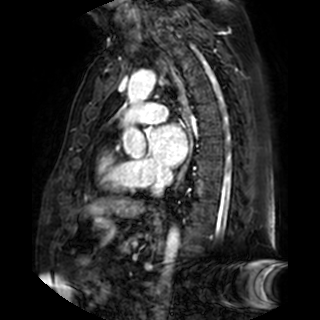 Cardiac, MR image
* left atrium: <bbox>150, 125, 186, 165</bbox>